Brain. 240x240.
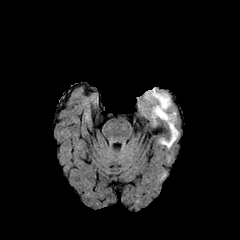
FLAIR MR.
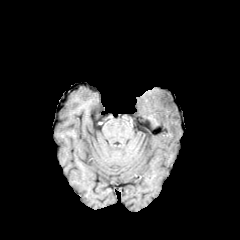
Same slice, T1-weighted MRI.
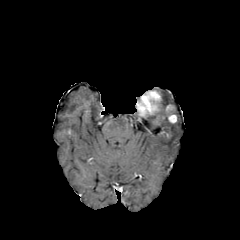
Post-contrast T1-weighted MR image.
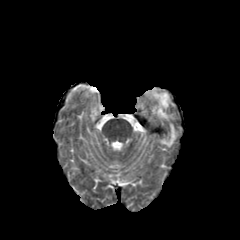
T2-weighted MR of the same slice.
Edema = (left=154, top=92, right=178, bottom=147).
Enhancing tumor = (left=167, top=114, right=176, bottom=122), (left=137, top=90, right=161, bottom=115).